Head.
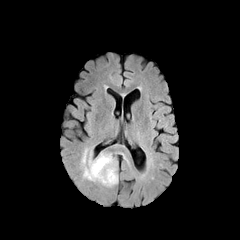
FLAIR MRI.
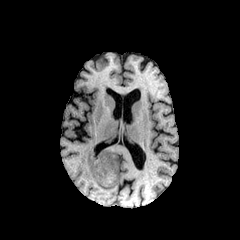
Same slice, T1-weighted MRI.
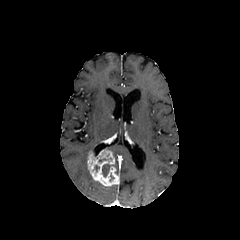
Post-contrast T1-weighted MR of the same slice.
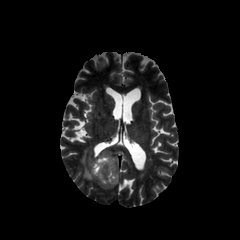
Same slice, T2-weighted MR.
enhancing tumor: bbox(86, 150, 119, 185) | edema: bbox(80, 147, 96, 182); bbox(102, 163, 110, 173)